512x512; Computed tomography 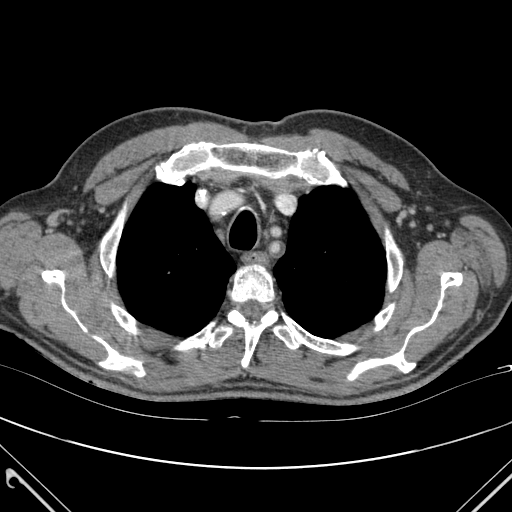 Lung: box=[117, 182, 236, 336]; box=[273, 185, 386, 338].
Bone: box=[273, 313, 356, 355]; box=[232, 265, 273, 301]; box=[228, 310, 277, 366]; box=[100, 207, 125, 276]; box=[375, 304, 394, 330]; box=[93, 336, 144, 376]; box=[348, 272, 462, 380]; box=[42, 270, 86, 331]; box=[112, 304, 136, 333]; box=[176, 323, 231, 349]; box=[156, 142, 345, 185]; box=[386, 230, 402, 291].